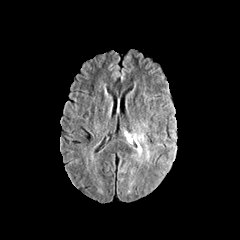
FLAIR magnetic resonance.
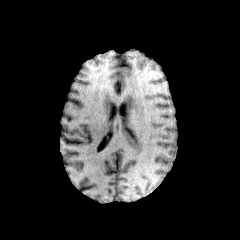
T1-weighted MRI.
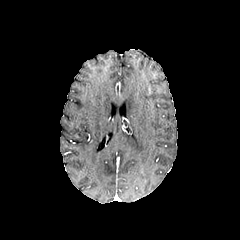
Post-contrast T1-weighted magnetic resonance.
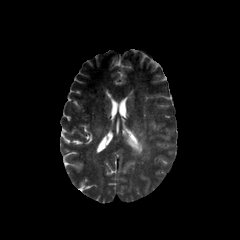
Same slice, T2-weighted MR image.
240x240 px
Edema — (left=124, top=126, right=149, bottom=162).